FLAIR MR image.
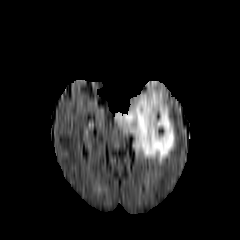
T1-weighted MRI.
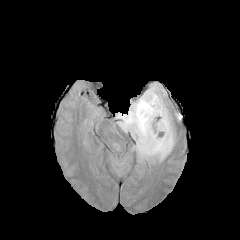
Post-contrast T1-weighted magnetic resonance.
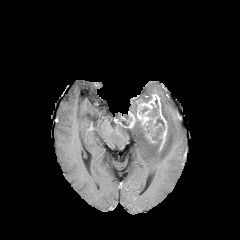
T2-weighted MR image.
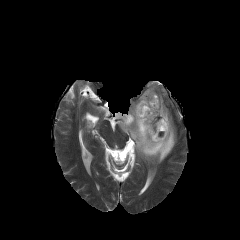
non-enhancing tumor core: x1=143, y1=117, x2=164, y2=141; x1=151, y1=103, x2=159, y2=117 | edema: x1=117, y1=82, x2=175, y2=164; x1=115, y1=112, x2=123, y2=124 | enhancing tumor: x1=114, y1=94, x2=167, y2=144